CT image. Slice 497 of 826. Image size 512x512. 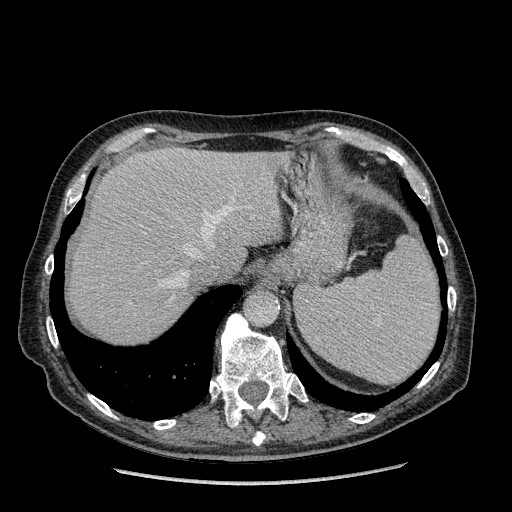

Liver — (70,147,285,344).